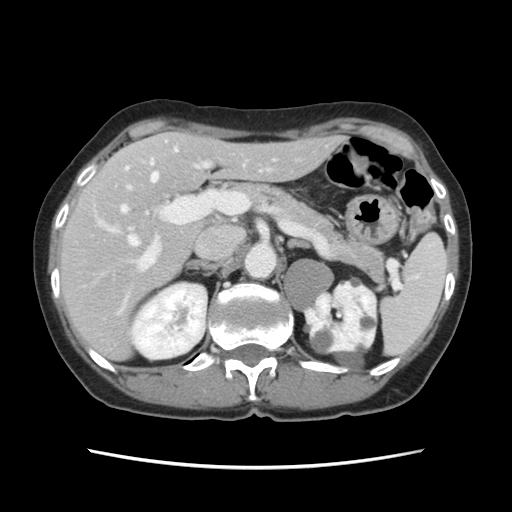

Abdomen, CT scan slice
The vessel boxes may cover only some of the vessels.
Hepatic vessel = (119,308,122,312), (125,166,128,170), (150,159,153,164), (129,236,137,245), (151,173,157,181), (138,237,158,269), (195,163,207,167), (146,212,147,214), (174,148,177,151), (121,206,127,212), (109,230,115,230).